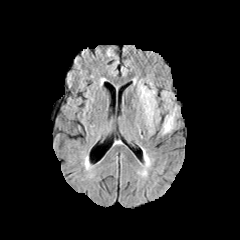
FLAIR MR image.
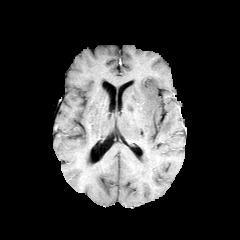
T1-weighted magnetic resonance.
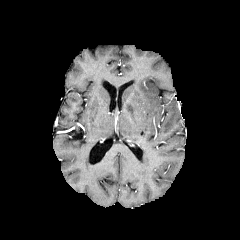
Post-contrast T1-weighted MRI.
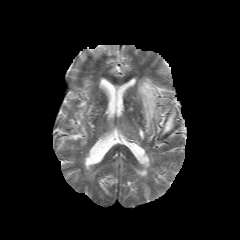
Same slice, T2-weighted MRI.
Brain; Image size 240x240
edema: left=138, top=79, right=157, bottom=133; left=161, top=90, right=177, bottom=133